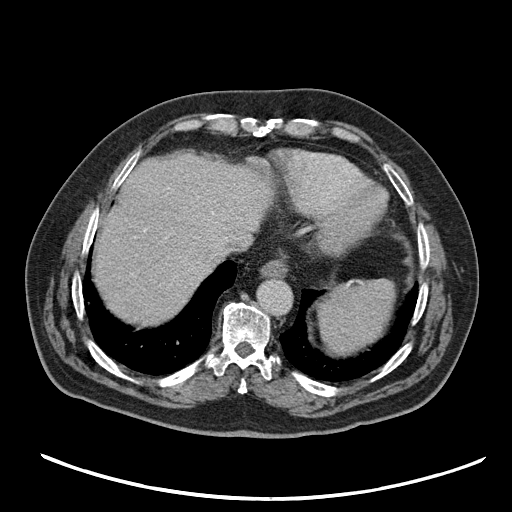

Computed tomography.

• spleen: bbox(318, 281, 394, 354)